FLAIR magnetic resonance.
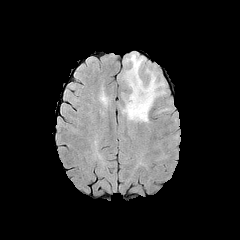
T1-weighted magnetic resonance.
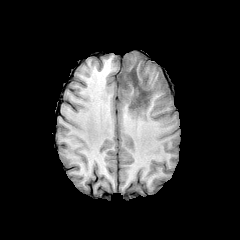
Post-contrast T1-weighted MRI.
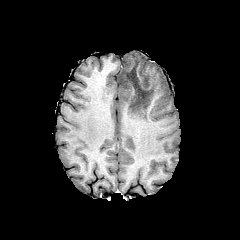
T2-weighted MR.
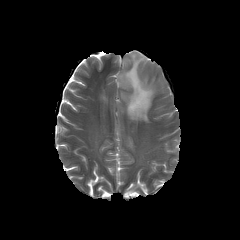
240x240
Edema = 121:51:165:122.
Non-enhancing tumor core = 127:70:147:103.